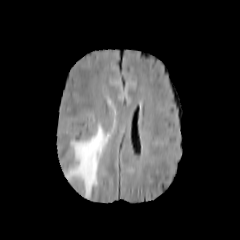
FLAIR MR image.
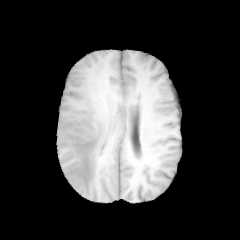
T1-weighted MR.
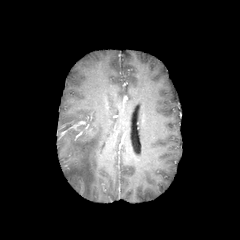
Post-contrast T1-weighted MRI.
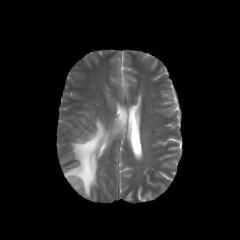
Same slice, T2-weighted MR image.
240x240
The edema is bounded by [65, 119, 109, 197].